FLAIR MR.
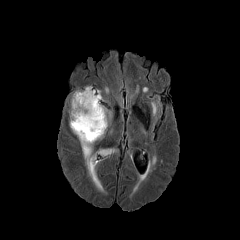
T1-weighted MR image.
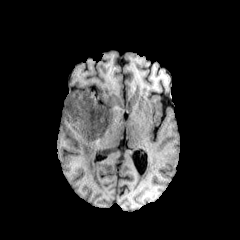
Post-contrast T1-weighted MRI.
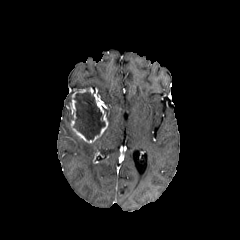
T2-weighted MR.
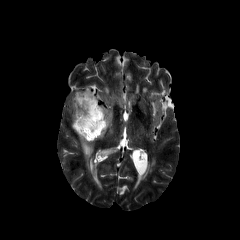
Head | 240x240 px
enhancing tumor: [70,87,107,144] | edema: [105,109,112,123], [80,140,92,157], [99,148,120,161] | non-enhancing tumor core: [68,95,73,118], [74,88,104,140]